Slice 45 of 155.
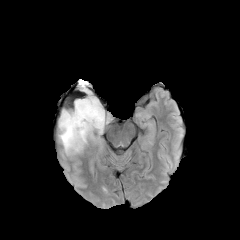
FLAIR MR.
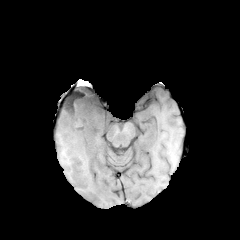
T1-weighted MR image.
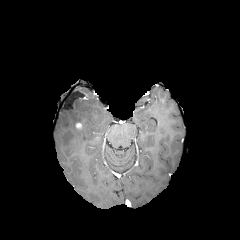
Post-contrast T1-weighted MR image.
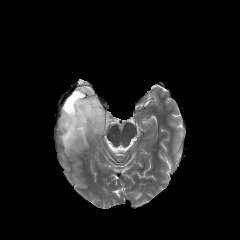
T2-weighted MRI.
Non-enhancing tumor core = (x1=63, y1=92, x2=99, y2=129).
Edema = (x1=59, y1=106, x2=112, y2=153), (x1=74, y1=86, x2=91, y2=99).